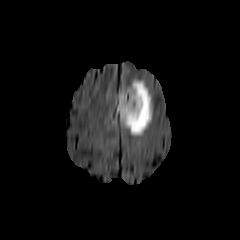
FLAIR MR image.
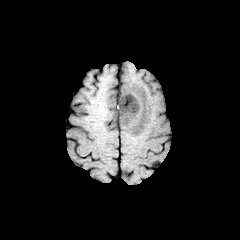
T1-weighted MR.
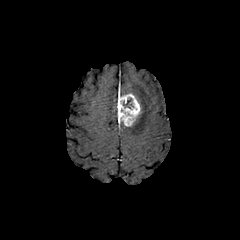
Post-contrast T1-weighted MRI.
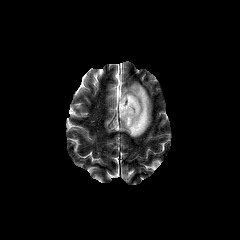
T2-weighted magnetic resonance of the same slice.
Findings:
• enhancing tumor: left=117, top=84, right=141, bottom=126
• non-enhancing tumor core: left=121, top=87, right=134, bottom=95
• edema: left=123, top=80, right=152, bottom=136